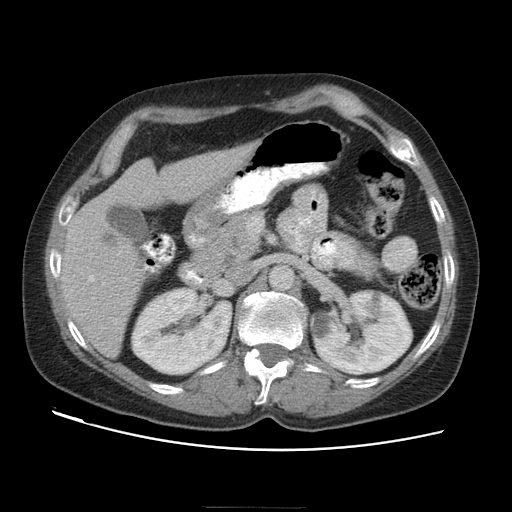 Abdomen. CT slice.

Findings:
* pancreas: x1=190, y1=208, x2=264, y2=277